Image size 240x240; Head; Slice 80 of 155
FLAIR magnetic resonance.
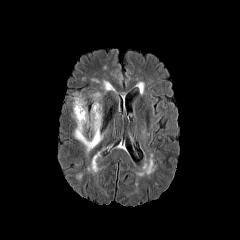
T1-weighted magnetic resonance.
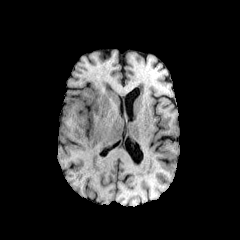
Post-contrast T1-weighted MR image.
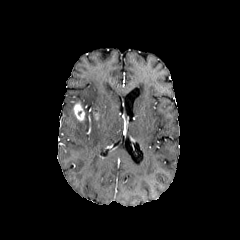
T2-weighted magnetic resonance.
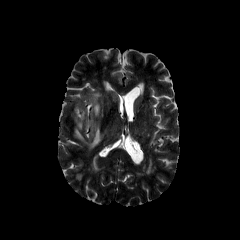
edema: box(75, 115, 82, 130); box(76, 121, 101, 150) | enhancing tumor: box(74, 104, 84, 121)